Slice index 60. 320x320. Magnetic resonance.
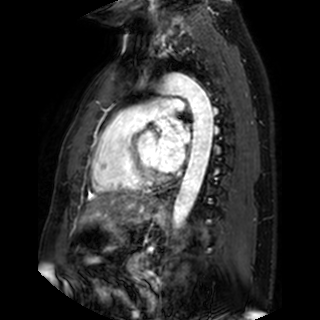
Left atrium: bounding box bbox=[156, 116, 190, 171].